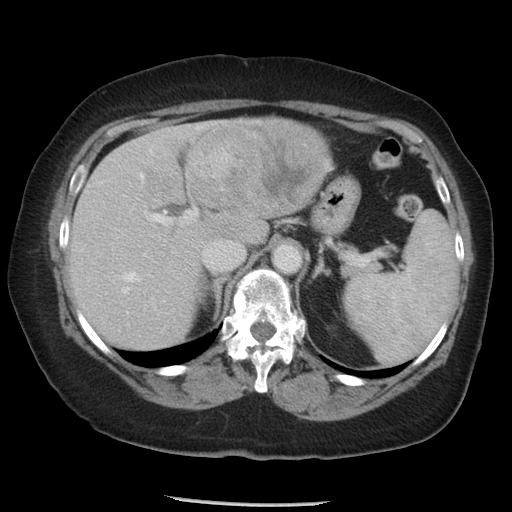 Computed tomography.

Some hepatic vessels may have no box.
Segmented structures:
* hepatic vessel: <bbox>138, 173, 143, 182</bbox>, <bbox>179, 204, 207, 228</bbox>, <bbox>123, 272, 139, 281</bbox>, <bbox>148, 214, 172, 225</bbox>, <bbox>122, 286, 128, 292</bbox>, <bbox>149, 274, 150, 275</bbox>, <bbox>78, 248, 82, 250</bbox>, <bbox>216, 226, 218, 228</bbox>, <bbox>162, 300, 164, 301</bbox>, <bbox>211, 212, 227, 222</bbox>, <bbox>150, 146, 152, 153</bbox>
* liver tumor: <bbox>191, 119, 325, 215</bbox>